Slice 70 of 155
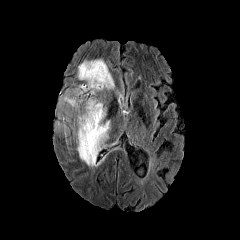
FLAIR magnetic resonance.
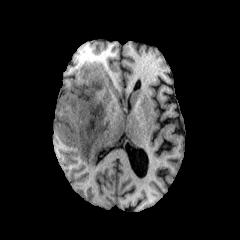
Same slice, T1-weighted magnetic resonance.
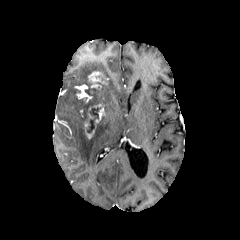
Post-contrast T1-weighted MRI.
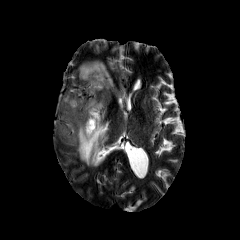
T2-weighted magnetic resonance.
enhancing_tumor:
  - [x1=88, y1=71, x2=107, y2=88]
  - [x1=76, y1=84, x2=93, y2=103]
  - [x1=94, y1=104, x2=105, y2=129]
non-enhancing_tumor_core:
  - [x1=71, y1=78, x2=103, y2=135]
edema:
  - [x1=56, y1=89, x2=110, y2=166]
  - [x1=77, y1=60, x2=114, y2=90]